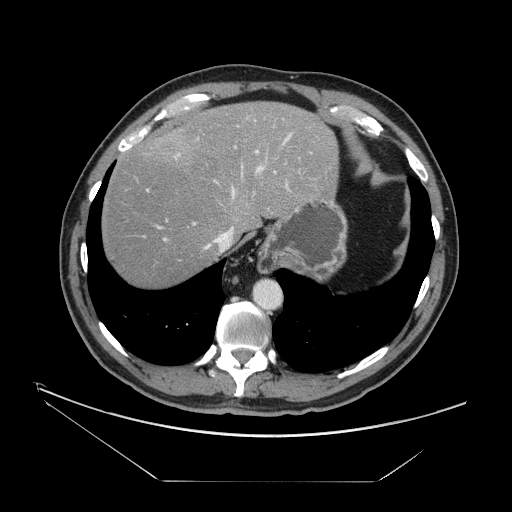
Liver, CT scan slice

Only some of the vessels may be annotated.
hepatic vessel: region(215, 238, 220, 241); region(286, 184, 287, 187); region(230, 228, 232, 231); region(285, 134, 290, 141); region(257, 167, 262, 171); region(221, 234, 224, 237); region(146, 190, 148, 191); region(232, 189, 234, 196); region(256, 151, 257, 152)